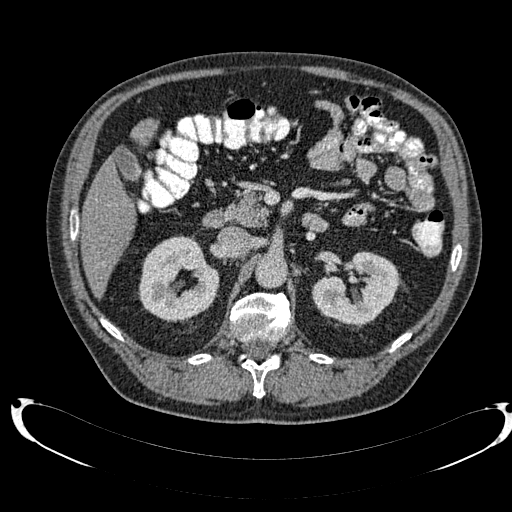

Abdomen. 512x512 px. CT.

2 kidney regions are bounded by [x1=139, y1=236, x2=218, y2=321], [x1=312, y1=252, x2=399, y2=326]. 2 liver regions are bounded by [x1=131, y1=119, x2=155, y2=142], [x1=82, y1=156, x2=135, y2=296].